Slice index 48; CT scan slice; Image width 386 mm; Abdomen; 512x512
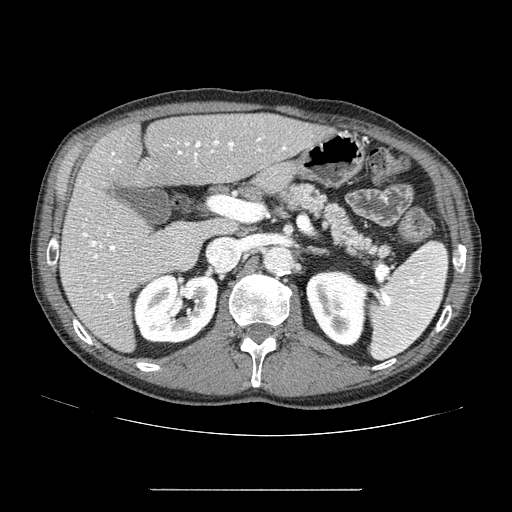
pancreas: 276,182,388,256